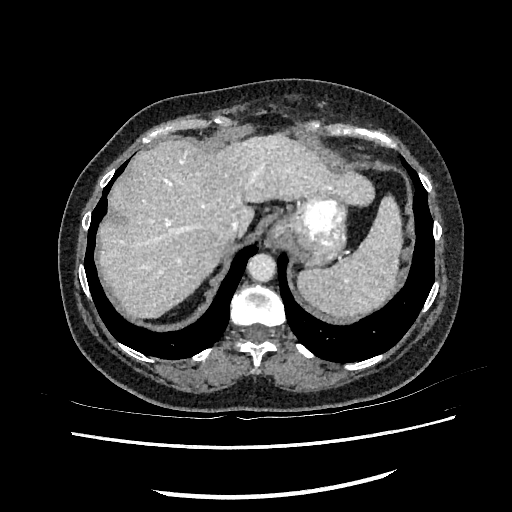
CT image

Liver = <bbox>98, 137, 372, 317</bbox>.